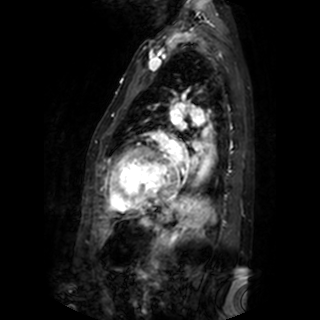 Image size 320x320. MR image.
Left atrium = [x1=166, y1=142, x2=182, y2=161], [x1=171, y1=110, x2=181, y2=123].